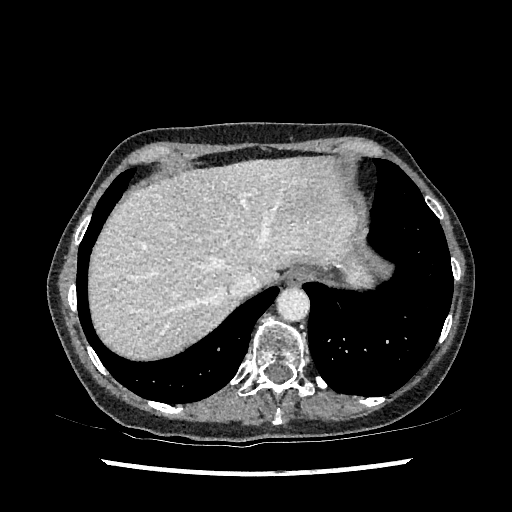
Liver; 512x512; CT
Liver = 89, 158, 355, 357.
Hepatic lesion = 288, 178, 321, 218.